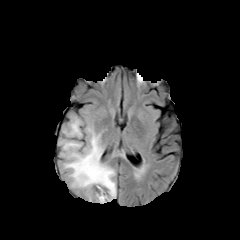
FLAIR MRI.
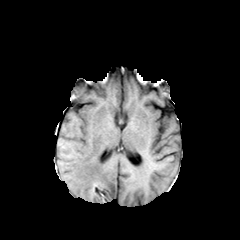
T1-weighted MR of the same slice.
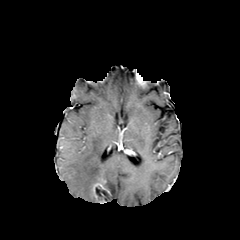
Post-contrast T1-weighted MR.
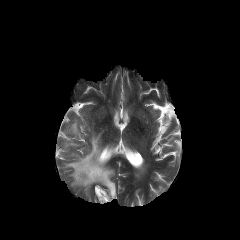
T2-weighted MR.
Brain
Non-enhancing tumor core at (97, 190, 107, 200), (95, 179, 106, 188).
Edema at (60, 117, 116, 201).